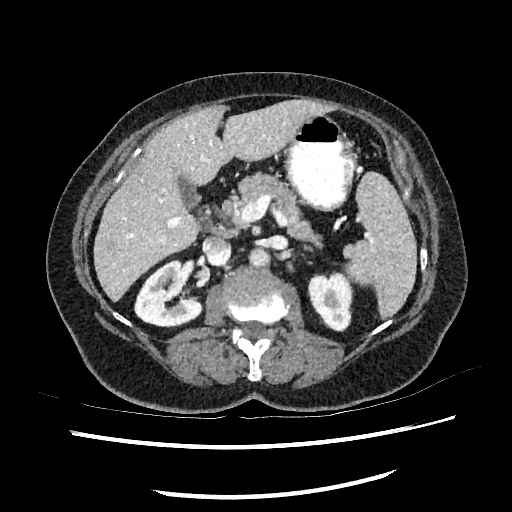 Computed tomography | 512x512 px

Kidney = rect(135, 261, 200, 325); rect(309, 274, 350, 329).
Hepatic lesion = rect(102, 241, 114, 252).
Liver = rect(94, 100, 329, 300).